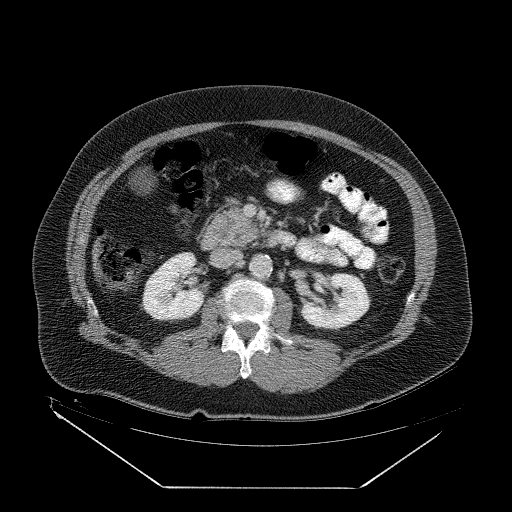
CT image
The pancreas appears at x1=207, y1=205, x2=257, y2=247. The pancreatic tumor is located at x1=210, y1=212, x2=239, y2=241.